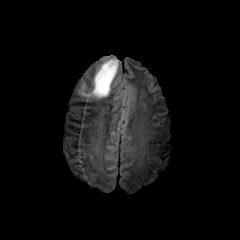
FLAIR magnetic resonance.
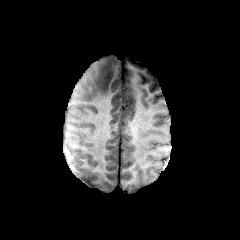
Same slice, T1-weighted MR.
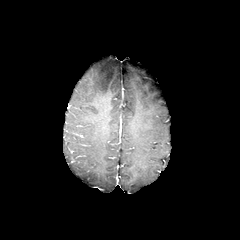
Post-contrast T1-weighted MR image.
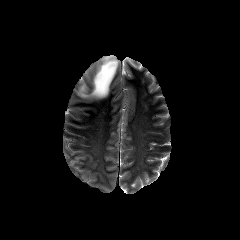
T2-weighted MRI.
Head
The edema is bounded by box=[87, 58, 118, 97].